Field of view 344x344 mm | Slice index 156 | CT scan slice 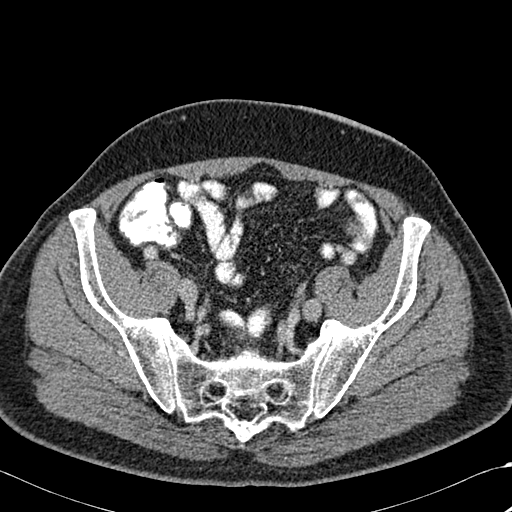

The bone is bounded by 69,208,430,441.